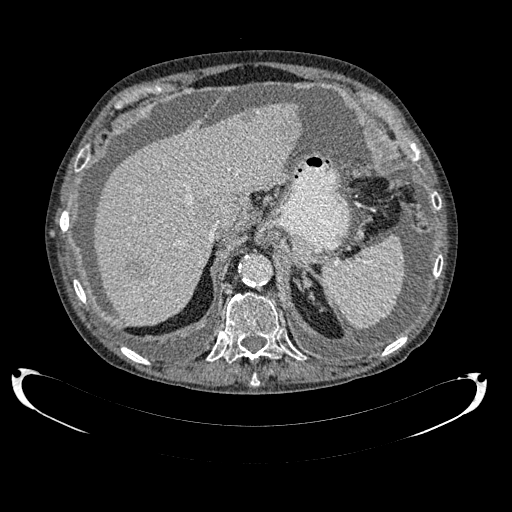

Abdomen; CT image
liver: region(94, 102, 300, 324) | hepatic lesion: region(126, 257, 145, 277); region(197, 203, 211, 220); region(284, 122, 296, 140)